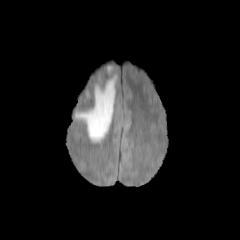
FLAIR MR.
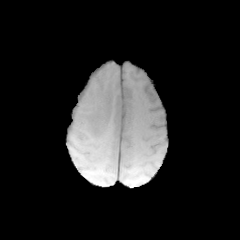
T1-weighted magnetic resonance.
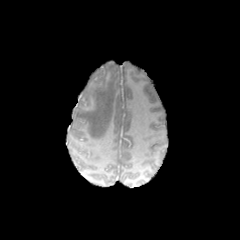
Post-contrast T1-weighted MR image.
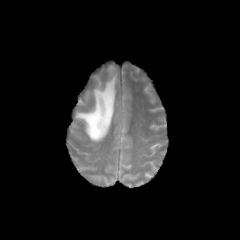
T2-weighted MR.
{"edema": ["75 74 116 142"]}